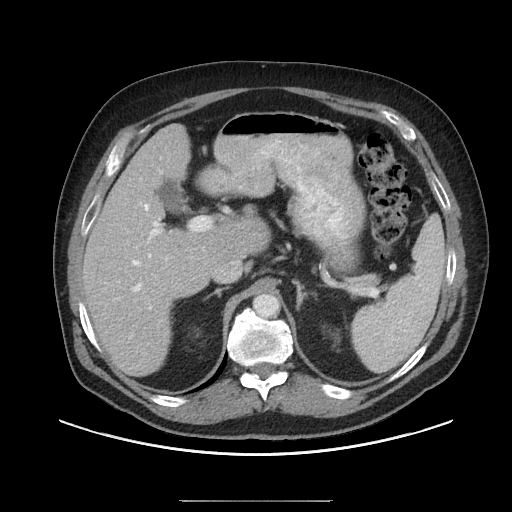

Abdomen | 512x512 px | CT slice

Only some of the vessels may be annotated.
Hepatic vessel = region(144, 204, 148, 209); region(133, 283, 141, 290); region(133, 261, 139, 264); region(148, 254, 150, 256); region(154, 222, 157, 225); region(160, 171, 161, 172).